Field of view 370 mm wide, 0.70 mm slice spacing; CT image
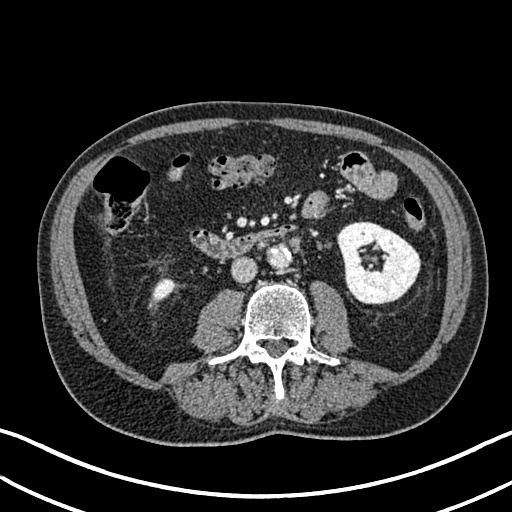

2 kidney regions appear at 153 279 174 299, 338 222 419 303.